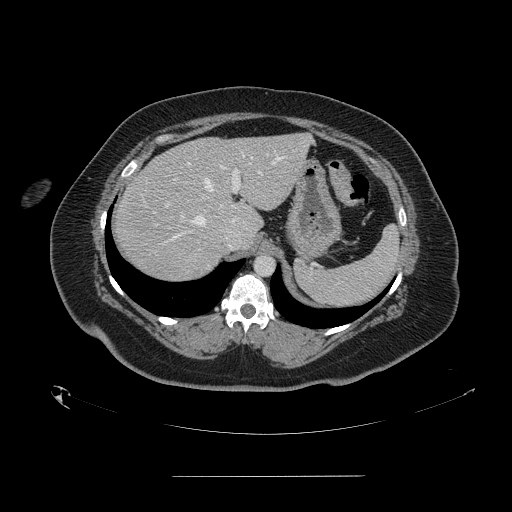
CT slice, Image size 512x512
Spleen = {"x1": 294, "y1": 226, "x2": 399, "y2": 306}.